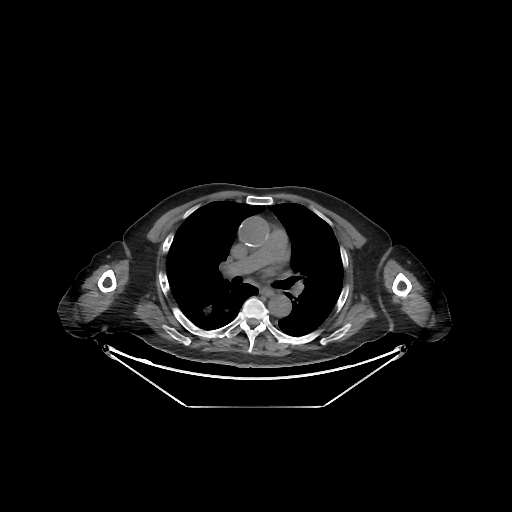
512x512, Computed tomography

{
  "bone": [
    "[x1=320, y1=324, x2=350, y2=344]",
    "[x1=98, y1=270, x2=116, y2=292]",
    "[x1=163, y1=235, x2=171, y2=250]",
    "[x1=173, y1=298, x2=318, y2=351]",
    "[x1=392, y1=273, x2=411, y2=296]",
    "[x1=342, y1=252, x2=347, y2=265]",
    "[x1=246, y1=196, x2=272, y2=204]",
    "[x1=164, y1=326, x2=190, y2=344]",
    "[x1=159, y1=273, x2=168, y2=293]",
    "[x1=337, y1=288, x2=348, y2=310]"
  ],
  "lung": [
    "[x1=166, y1=200, x2=343, y2=336]"
  ]
}